CT slice
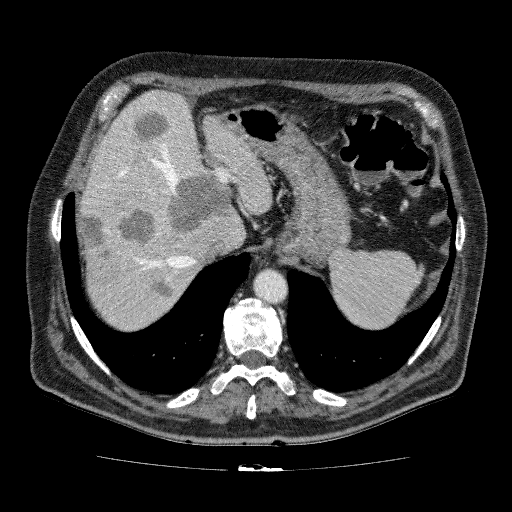

<segmentation>
  <liver_lesion>l=116, t=207, r=157, b=249; l=132, t=110, r=170, b=144; l=146, t=274, r=175, b=300; l=131, t=261, r=142, b=266; l=81, t=211, r=113, b=262; l=131, t=147, r=146, b=164; l=165, t=144, r=234, b=236; l=89, t=273, r=98, b=285</liver_lesion>
  <liver>l=202, t=116, r=272, b=214; l=208, t=170, r=228, b=185; l=81, t=89, r=245, b=330</liver>
</segmentation>